CT image | Slice 159/260 | Thorax
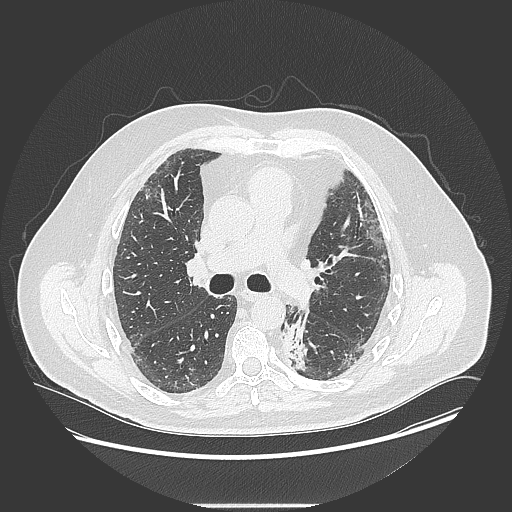

Lung tumor at l=281, t=304, r=310, b=371.